FLAIR MR image.
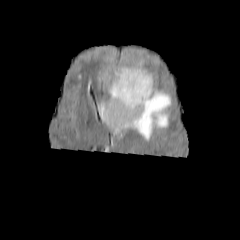
T1-weighted MR image.
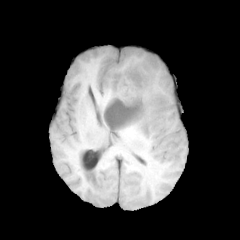
Post-contrast T1-weighted MRI.
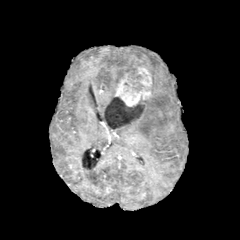
T2-weighted MRI.
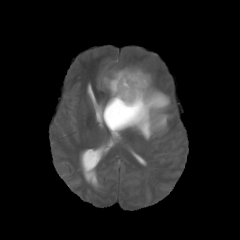
enhancing tumor: (left=137, top=67, right=152, bottom=88), (left=115, top=74, right=151, bottom=105) | edema: (left=104, top=63, right=140, bottom=97), (left=109, top=83, right=171, bottom=138) | non-enhancing tumor core: (left=115, top=67, right=152, bottom=93), (left=104, top=95, right=143, bottom=127)